FLAIR magnetic resonance.
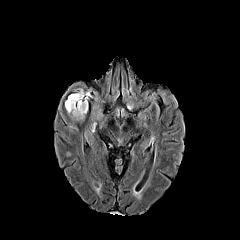
T1-weighted MRI.
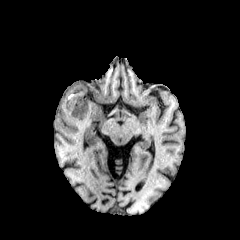
Post-contrast T1-weighted MRI.
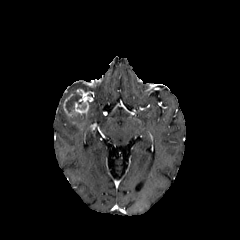
T2-weighted MR image.
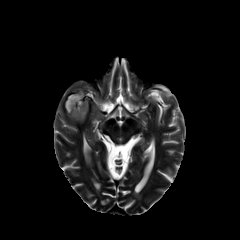
Head
<segmentation>
  <edema>region(71, 114, 86, 122)</edema>
  <non-enhancing_tumor_core>region(65, 93, 81, 112)</non-enhancing_tumor_core>
  <enhancing_tumor>region(63, 89, 91, 118)</enhancing_tumor>
</segmentation>